Image size 512x512. Abdomen. CT scan slice. 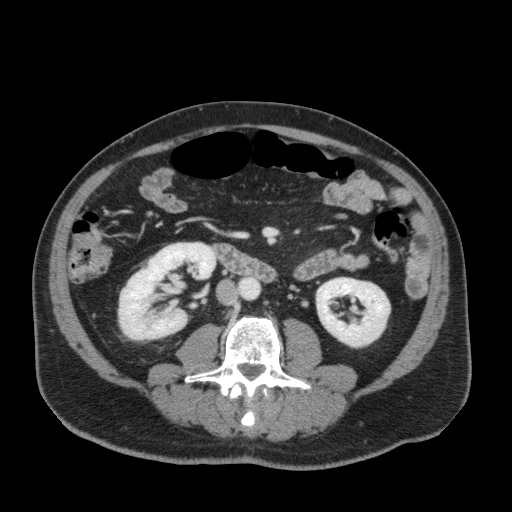 Kidney — 119, 242, 215, 339; 316, 278, 389, 346.